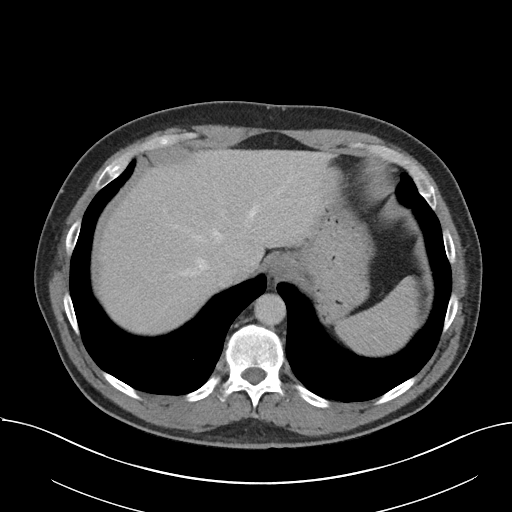 CT slice
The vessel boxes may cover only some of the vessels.
Hepatic vessel — box=[170, 274, 173, 278]; box=[194, 235, 204, 240]; box=[221, 212, 223, 216]; box=[258, 253, 261, 258]; box=[174, 225, 177, 227]; box=[180, 269, 198, 275]; box=[244, 223, 249, 227]; box=[197, 258, 207, 269]; box=[232, 207, 233, 209]; box=[211, 229, 221, 242]; box=[248, 204, 258, 220].